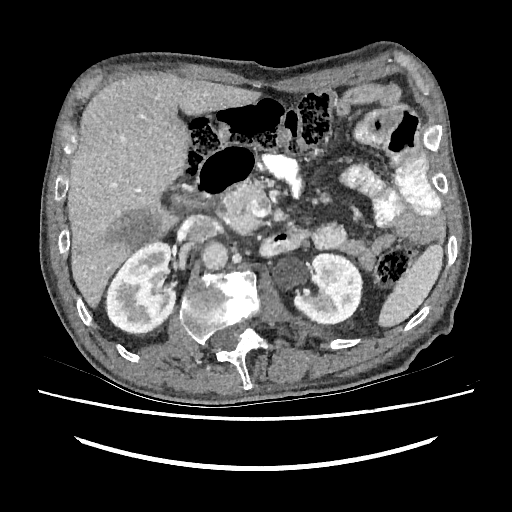
Computed tomography
The focal liver lesion appears at [x1=106, y1=208, x2=161, y2=253]. The liver lies within [x1=68, y1=73, x2=260, y2=306]. 2 kidney regions are located at [x1=295, y1=254, x2=361, y2=323], [x1=107, y1=243, x2=175, y2=332].